Image width 403 mm. CT image. 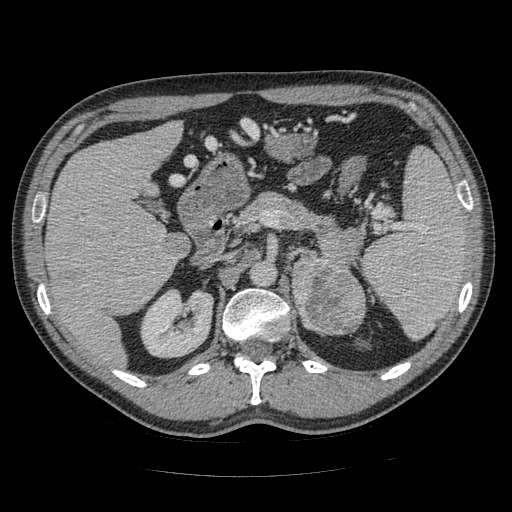 <segmentation>
  <pancreatic_tumor>left=294, top=259, right=365, bottom=334</pancreatic_tumor>
  <pancreas>left=244, top=191, right=362, bottom=279</pancreas>
</segmentation>